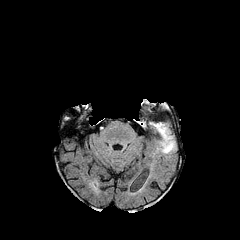
FLAIR magnetic resonance.
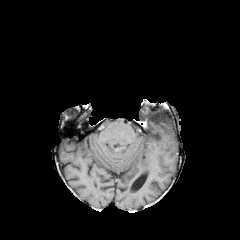
T1-weighted magnetic resonance.
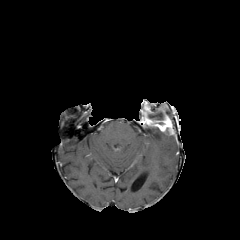
Post-contrast T1-weighted magnetic resonance of the same slice.
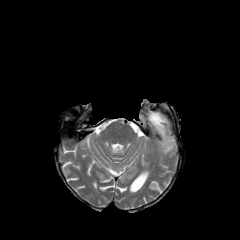
T2-weighted MRI.
240x240 px
Enhancing tumor = left=147, top=119, right=171, bottom=133.
Edema = left=157, top=132, right=176, bottom=155.
Non-enhancing tumor core = left=141, top=101, right=165, bottom=125.